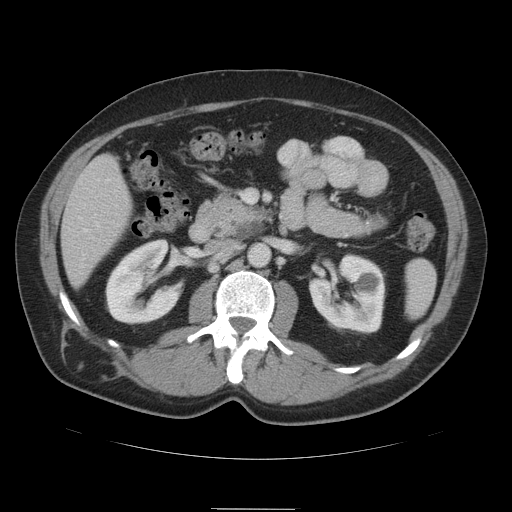 CT slice.
Pancreatic tumor: 230, 220, 261, 238.
Pancreas: 203, 192, 266, 238.